Slice 528 of 917 | CT scan slice | Abdomen
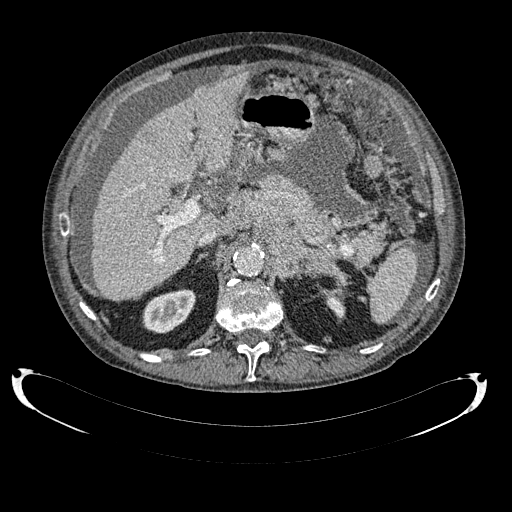
2 kidney regions appear at (143,290,195,332), (327,294,344,317). The liver is at (92,71,248,299).